Abdomen. CT slice. 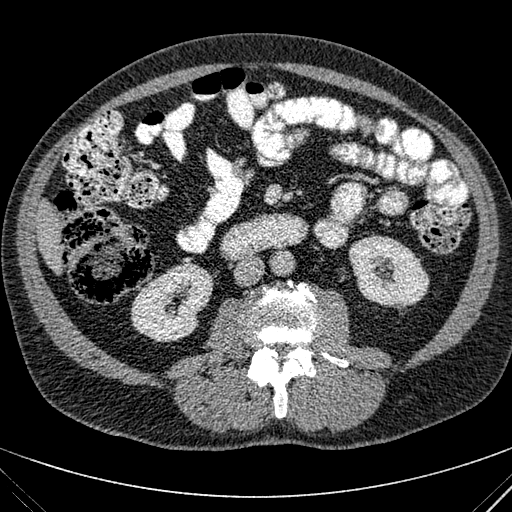 2 kidney regions appear at <bbox>349, 236, 428, 305</bbox>, <bbox>132, 263, 212, 341</bbox>. The liver is located at <bbox>36, 200, 61, 269</bbox>.